CT slice, Image width 344 mm, Abdomen

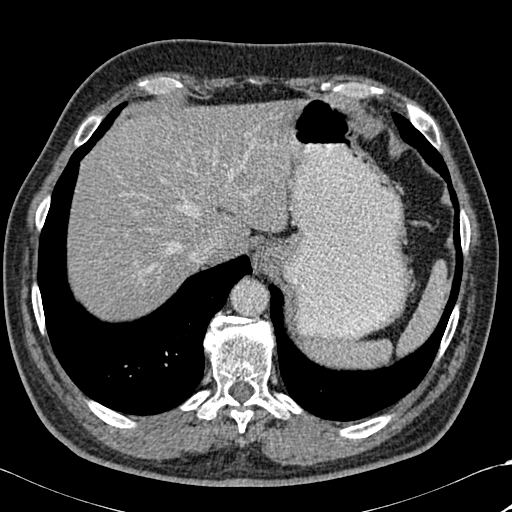
lung: [x1=37, y1=102, x2=252, y2=415], [x1=269, y1=112, x2=465, y2=421] | liver: [x1=68, y1=101, x2=298, y2=319] | bone: [x1=342, y1=84, x2=382, y2=95], [x1=88, y1=401, x2=134, y2=427], [x1=75, y1=116, x2=100, y2=145], [x1=181, y1=316, x2=300, y2=432], [x1=440, y1=308, x2=458, y2=354], [x1=340, y1=416, x2=389, y2=438], [x1=460, y1=211, x2=464, y2=250], [x1=32, y1=286, x2=44, y2=331], [x1=407, y1=105, x2=440, y2=147], [x1=466, y1=216, x2=470, y2=249], [x1=143, y1=78, x2=180, y2=91], [x1=36, y1=197, x2=49, y2=228]